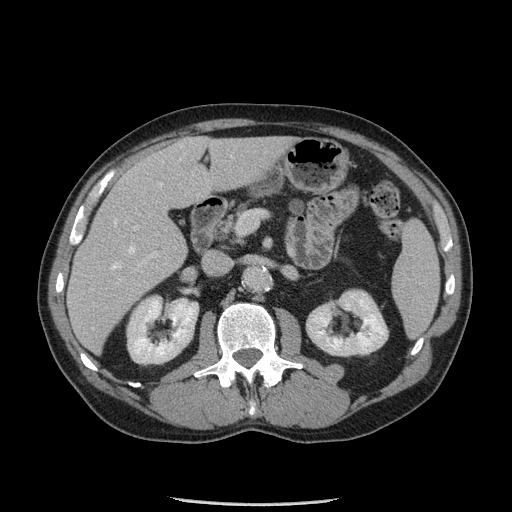

CT slice
Pancreatic tumor = l=289, t=198, r=304, b=215.
Pancreas = l=215, t=200, r=255, b=241.